512x512, CT scan slice, Slice index 39
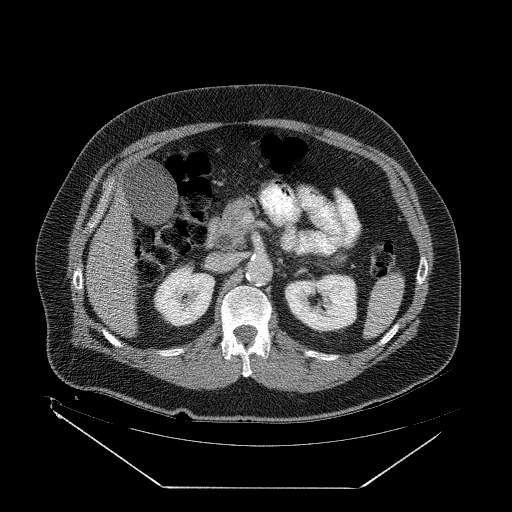

pancreas: (x1=220, y1=197, x2=253, y2=248)